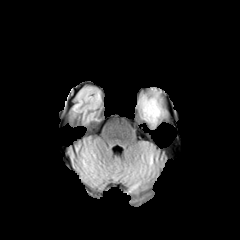
FLAIR magnetic resonance.
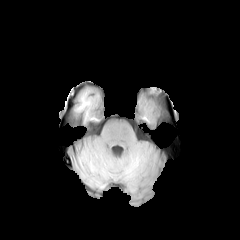
T1-weighted magnetic resonance.
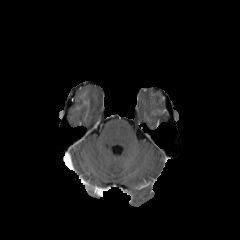
Post-contrast T1-weighted MR.
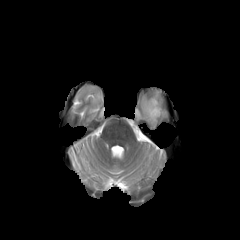
T2-weighted magnetic resonance.
240x240 px; Brain
Non-enhancing tumor core: x1=151, y1=94, x2=166, y2=117.
Edema: x1=138, y1=95, x2=164, y2=126.